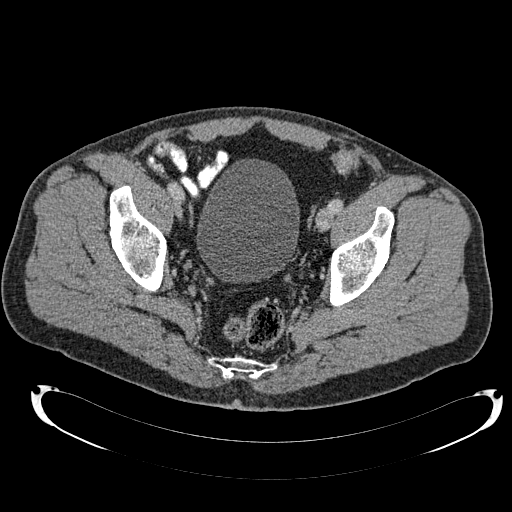
CT | Image size 512x512 | Lower abdomen

Urinary bladder: <bbox>196, 159, 299, 282</bbox>.